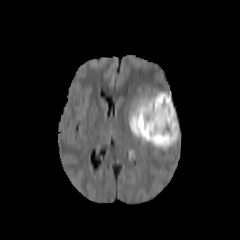
FLAIR magnetic resonance.
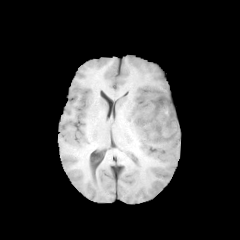
T1-weighted MRI.
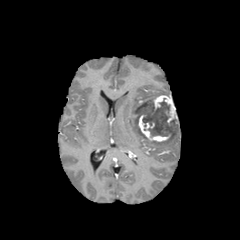
Same slice, post-contrast T1-weighted MR image.
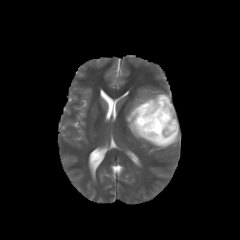
T2-weighted magnetic resonance of the same slice.
Head, 240x240 px
<segmentation>
  <enhancing_tumor>x1=152 y1=94 x2=177 y2=124, x1=138 y1=114 x2=170 y2=141</enhancing_tumor>
  <non-enhancing_tumor_core>x1=136 y1=100 x2=177 y2=136</non-enhancing_tumor_core>
  <edema>x1=126 y1=87 x2=179 y2=149</edema>
</segmentation>